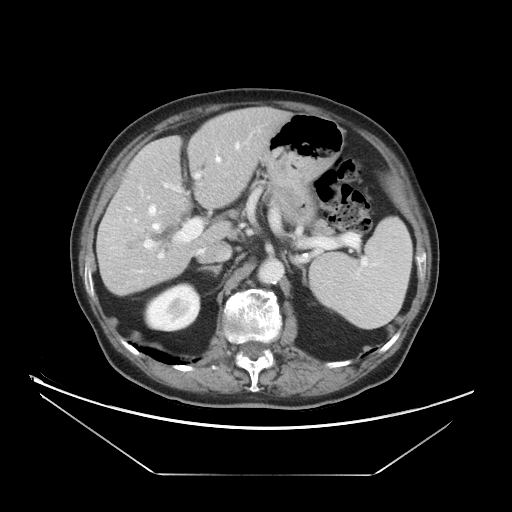
Abdomen | CT
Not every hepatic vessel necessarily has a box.
hepatic_vessel:
  - 148,204,155,214
  - 195,173,198,176
  - 236,142,239,148
  - 153,224,159,229
  - 158,252,163,258
  - 143,238,157,250
  - 127,206,130,209
  - 134,220,136,221
  - 215,156,221,163
  - 164,184,180,191
liver_tumor:
  - 127,234,145,250